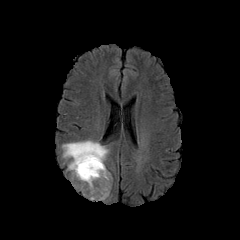
FLAIR MR.
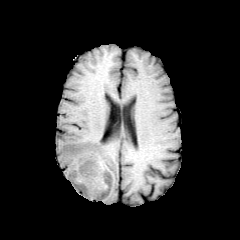
T1-weighted MRI.
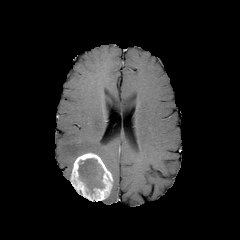
Post-contrast T1-weighted MR.
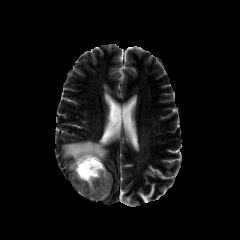
Same slice, T2-weighted MR.
240x240 px
{
  "edema": [
    "(61,139,109,172)"
  ],
  "enhancing_tumor": [
    "(70,153,112,201)"
  ],
  "non-enhancing_tumor_core": [
    "(78,158,103,188)"
  ]
}